Slice index 449; CT
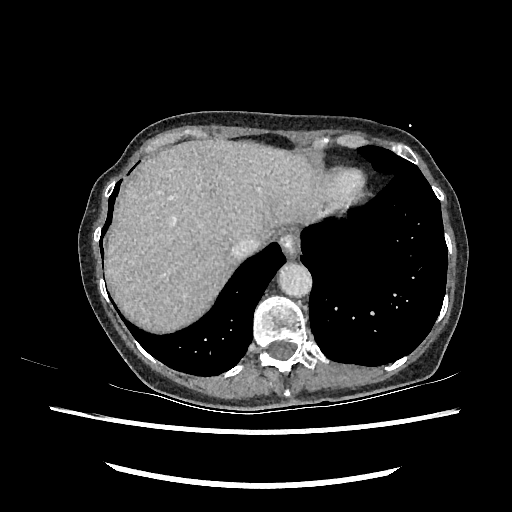 Liver: bounding box 108 140 329 330.